Magnetic resonance | 320x320 px
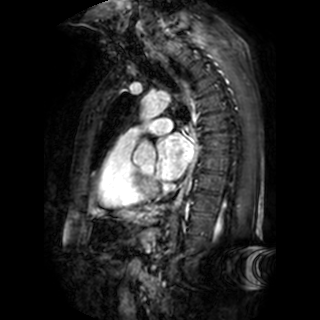
left atrium: bbox(156, 133, 195, 180)